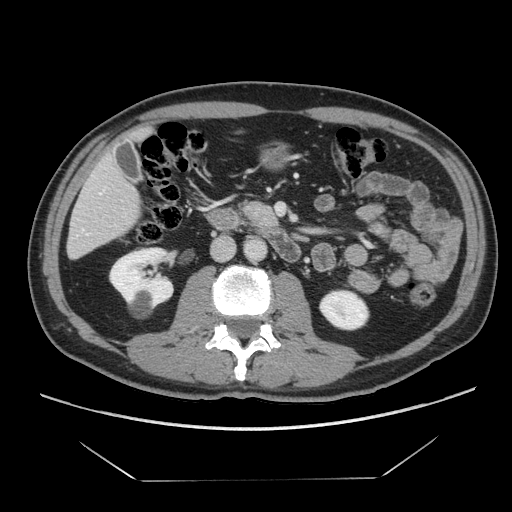

Abdomen; CT image

pancreas: <box>244,203,276,227</box>